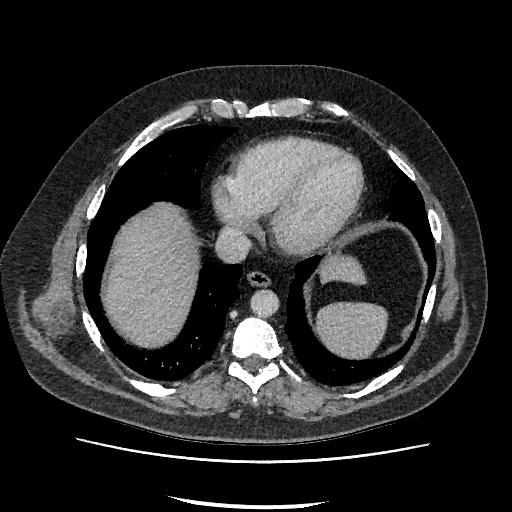
CT | 512x512

Liver: bounding box [106,209,195,345], [321,258,364,283].